Image size 240x240; Image width 240 mm; Slice 81/155
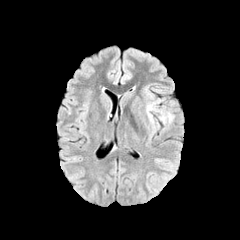
FLAIR magnetic resonance.
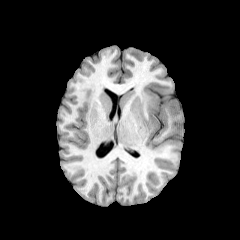
Same slice, T1-weighted magnetic resonance.
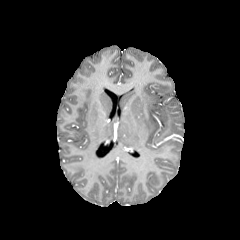
Post-contrast T1-weighted magnetic resonance.
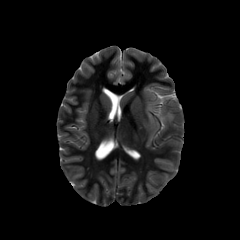
T2-weighted MR.
2 edema regions are located at bbox=[146, 98, 174, 127]; bbox=[145, 89, 154, 99].